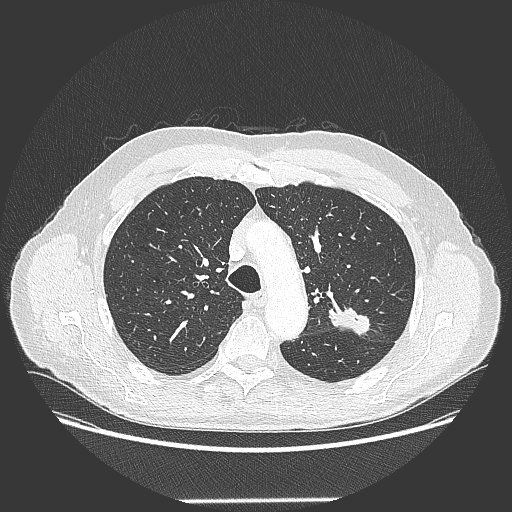 Lung, CT image, Image size 512x512
The lung tumor is bounded by [x1=328, y1=307, x2=370, y2=336].